Slice 167 of 537; 512x512 px; CT image; Image width 496 mm 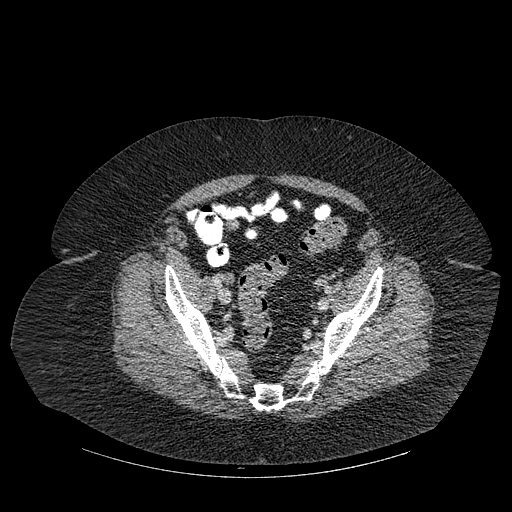
Bone: bounding box x1=165, y1=265, x2=243, y2=398; x1=249, y1=267, x2=383, y2=410; x1=220, y1=248, x2=228, y2=261.